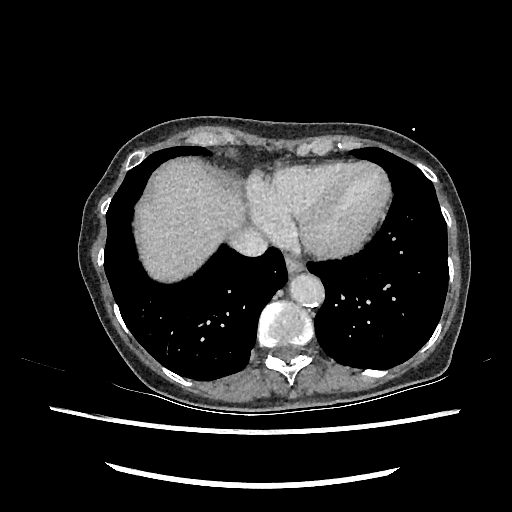 Abdomen. CT image.

liver: bbox(139, 163, 242, 280)